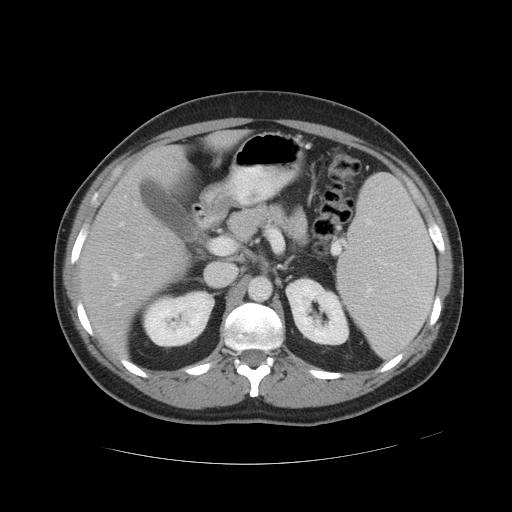
Liver, CT scan slice
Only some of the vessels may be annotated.
Hepatic vessel at [136, 254, 141, 257], [134, 203, 136, 205], [113, 274, 123, 285], [119, 222, 123, 226], [124, 196, 126, 197].